Head, Image size 240x240, Slice 92 of 155
FLAIR magnetic resonance.
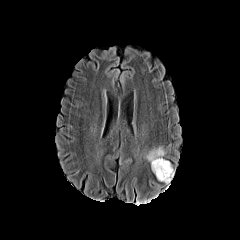
T1-weighted MR.
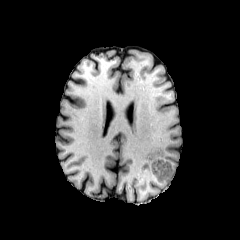
Post-contrast T1-weighted magnetic resonance.
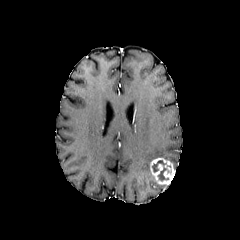
T2-weighted magnetic resonance.
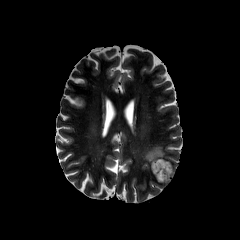
Enhancing tumor — x1=150 y1=158 x2=175 y2=184.
Edema — x1=143 y1=146 x2=164 y2=163.
Non-enhancing tumor core — x1=152 y1=160 x2=171 y2=181.